FLAIR MR image.
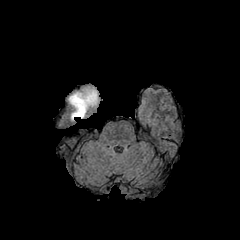
T1-weighted magnetic resonance.
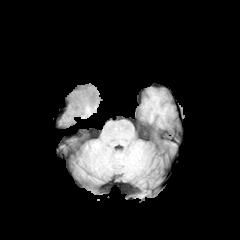
Post-contrast T1-weighted MR image.
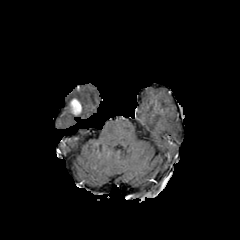
T2-weighted magnetic resonance.
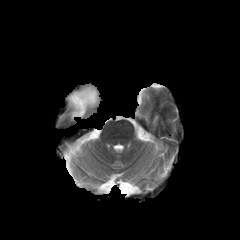
The edema is located at (68, 86, 99, 120). The enhancing tumor is at (70, 97, 81, 115).